Slice 91/155
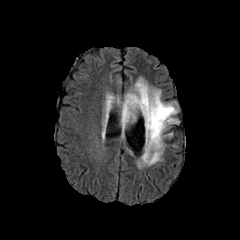
FLAIR MR image.
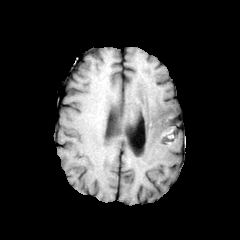
T1-weighted MRI.
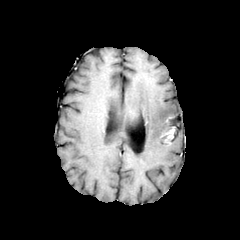
Post-contrast T1-weighted MRI of the same slice.
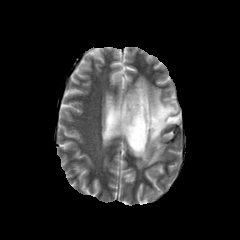
T2-weighted MRI of the same slice.
non-enhancing_tumor_core:
  - rect(126, 100, 137, 118)
  - rect(146, 106, 177, 135)
edema:
  - rect(103, 94, 114, 127)
  - rect(117, 77, 179, 166)